FLAIR MR.
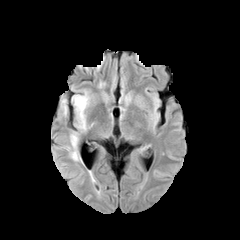
T1-weighted MRI.
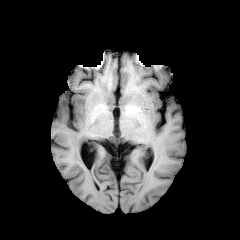
Post-contrast T1-weighted MRI.
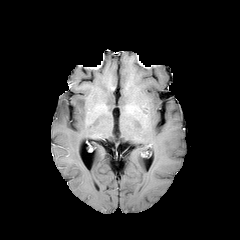
T2-weighted magnetic resonance.
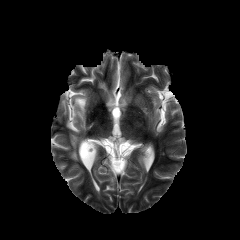
Head.
<segmentation>
  <edema>(x1=67, y1=90, x2=90, y2=161), (x1=61, y1=99, x2=68, y2=114)</edema>
</segmentation>